Image width 388 mm, Liver, CT image

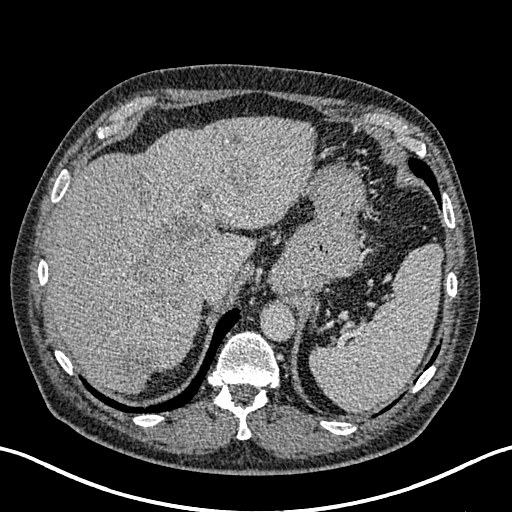

<segmentation>
  <liver>184,269,195,282; 49,117,314,390</liver>
  <focal_liver_lesion>224,156,259,189; 130,215,211,311; 195,185,213,204; 118,340,163,378</focal_liver_lesion>
</segmentation>